FLAIR MR.
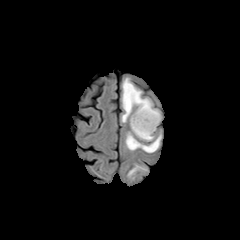
T1-weighted MR image.
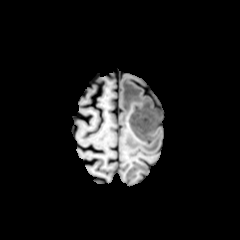
Post-contrast T1-weighted MR image.
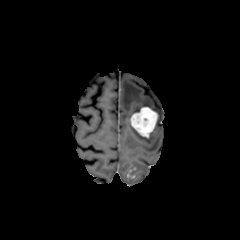
T2-weighted MR image.
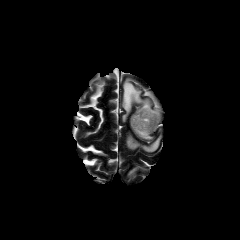
240x240
enhancing_tumor:
  - [x1=129, y1=107, x2=158, y2=138]
edema:
  - [x1=121, y1=78, x2=160, y2=130]
  - [x1=126, y1=132, x2=161, y2=152]
  - [x1=132, y1=128, x2=153, y2=141]